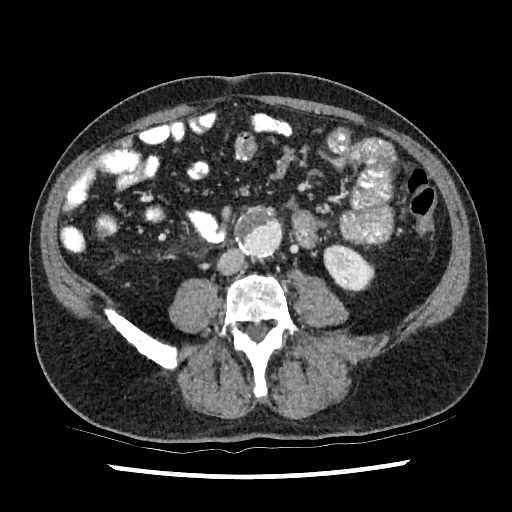

CT image.
{
  "kidney": [
    "[330,252,373,290]"
  ]
}